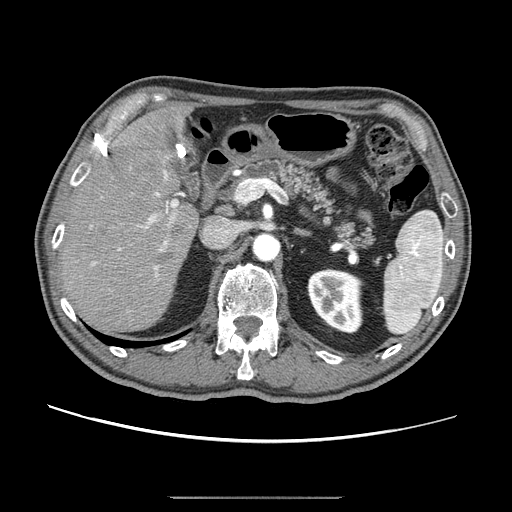 CT scan slice.

Findings:
- pancreas: left=241, top=160, right=374, bottom=245